FLAIR MR.
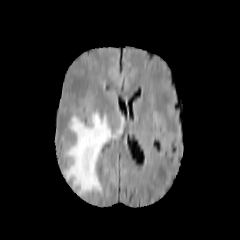
T1-weighted magnetic resonance.
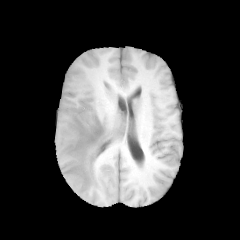
Post-contrast T1-weighted magnetic resonance.
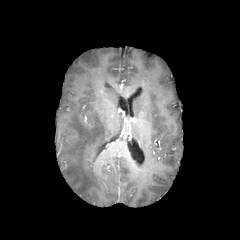
T2-weighted MR image.
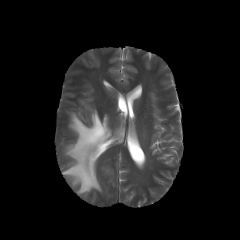
Head
<segmentation>
  <edema>bbox(63, 111, 124, 193)</edema>
</segmentation>